Slice index 223; Image size 512x512; CT image

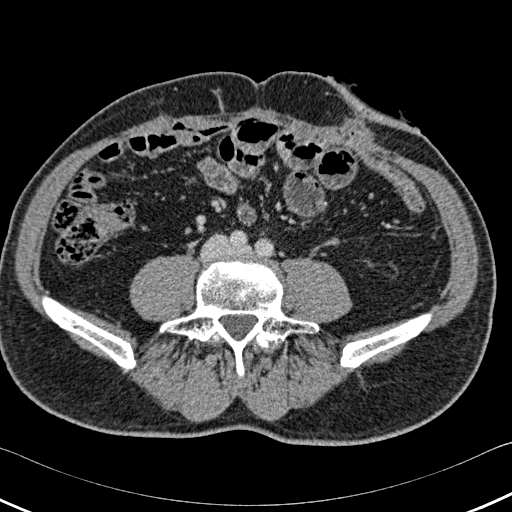 3 bone regions appear at [43, 298, 135, 368], [160, 260, 318, 377], [341, 314, 430, 367].